Slice 32/85; CT slice; Abdomen; Field of view 500x500 mm

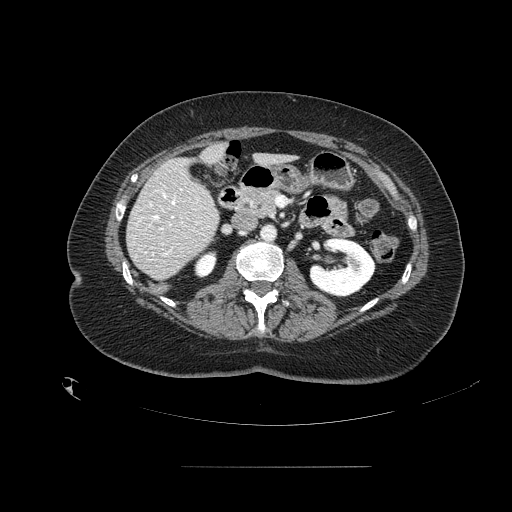

<segmentation>
  <pancreas>234, 187, 281, 219</pancreas>
</segmentation>